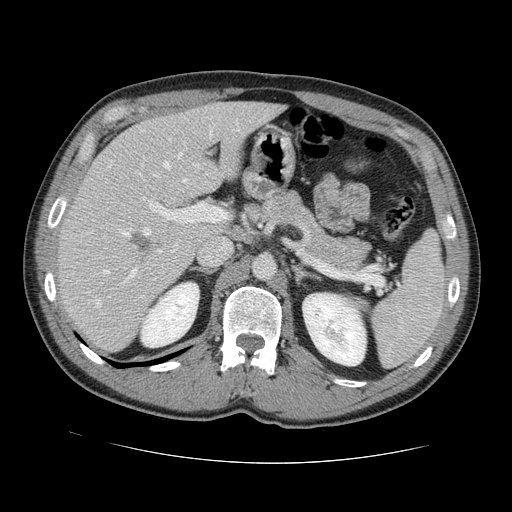
512x512 px | CT scan slice
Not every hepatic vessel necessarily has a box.
Liver tumor: box=[131, 233, 154, 261].
Largest 15 of 23 hepatic vessel regions: box=[118, 228, 131, 236]; box=[150, 203, 156, 209]; box=[108, 160, 111, 167]; box=[192, 164, 201, 171]; box=[235, 120, 238, 130]; box=[178, 152, 181, 158]; box=[143, 228, 149, 235]; box=[208, 124, 214, 139]; box=[182, 142, 187, 149]; box=[138, 126, 143, 131]; box=[126, 268, 136, 279]; box=[163, 161, 168, 168]; box=[96, 298, 99, 307]; box=[103, 270, 108, 274]; box=[134, 171, 141, 175].